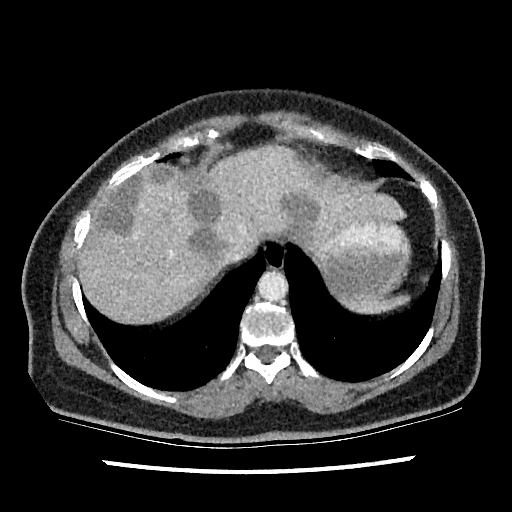
Computed tomography. Liver.
<segmentation>
  <hepatic_lesion>280:193:318:241, 96:175:140:234, 179:169:229:257, 153:165:173:182</hepatic_lesion>
  <liver>97:189:115:214, 200:146:402:248, 80:164:228:324</liver>
</segmentation>